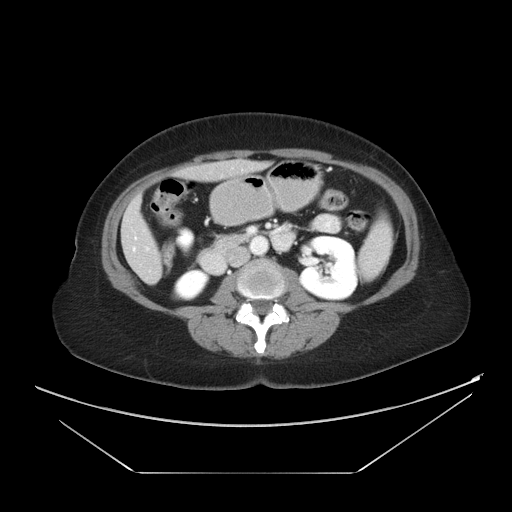

CT image | Liver

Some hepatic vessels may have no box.
Annotated regions:
- hepatic vessel: (x1=146, y1=247, x2=148, y2=249), (x1=133, y1=247, x2=135, y2=250)